CT scan slice | Field of view 338x338 mm | 512x512 px 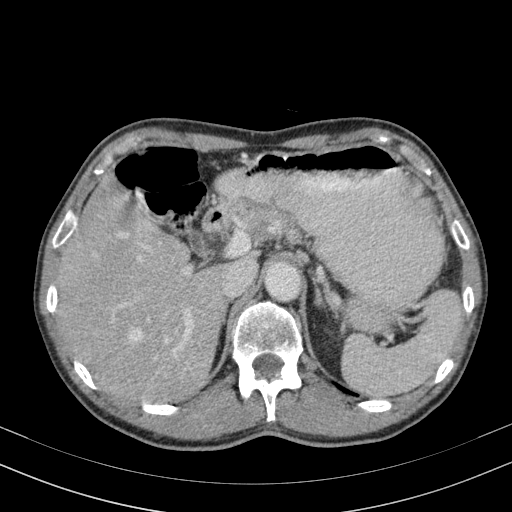
2 liver regions appear at region(250, 251, 261, 257); region(58, 174, 258, 406).